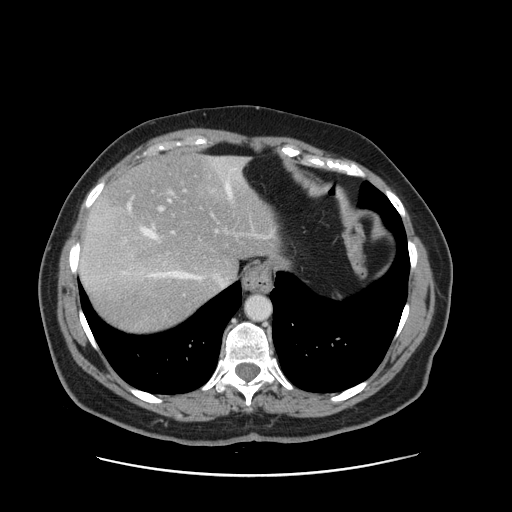

Liver | CT slice

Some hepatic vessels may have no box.
hepatic vessel: x1=216, y1=230, x2=217, y2=231; x1=232, y1=169, x2=235, y2=169; x1=194, y1=276, x2=197, y2=278; x1=256, y1=233, x2=271, y2=237; x1=159, y1=207, x2=163, y2=210; x1=155, y1=271, x2=176, y2=275; x1=226, y1=183, x2=231, y2=197; x1=169, y1=200, x2=171, y2=201; x1=124, y1=272, x2=126, y2=273